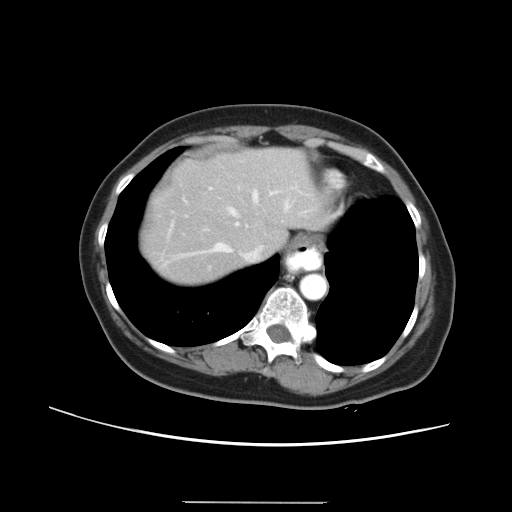

CT image
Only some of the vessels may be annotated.
{"hepatic_vessel": ["[176,243,231,257]", "[252,190,257,201]", "[227,207,235,214]", "[169,224,172,232]", "[235,222,238,225]", "[184,199,185,201]"]}